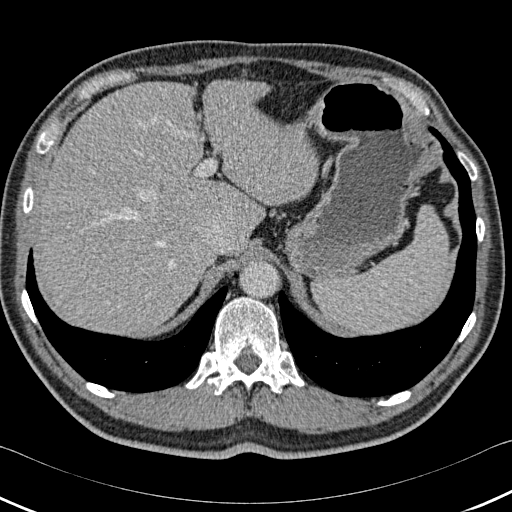

CT image, 512x512
9 bone regions appear at x1=23 y1=187 x2=33 y2=213, x1=21 y1=290 x2=36 y2=322, x1=458 y1=152 x2=477 y2=180, x1=86 y1=383 x2=114 y2=397, x1=476 y1=217 x2=484 y2=241, x1=377 y1=391 x2=410 y2=405, x1=186 y1=297 x2=304 y2=394, x1=458 y1=312 x2=475 y2=341, x1=37 y1=131 x2=53 y2=153. The liver is located at x1=41 y1=80 x2=318 y2=334. 2 lung regions are bounded by x1=26 y1=248 x2=228 y2=392, x1=278 y1=126 x2=477 y2=398.